512x512. Slice index 148. Computed tomography.
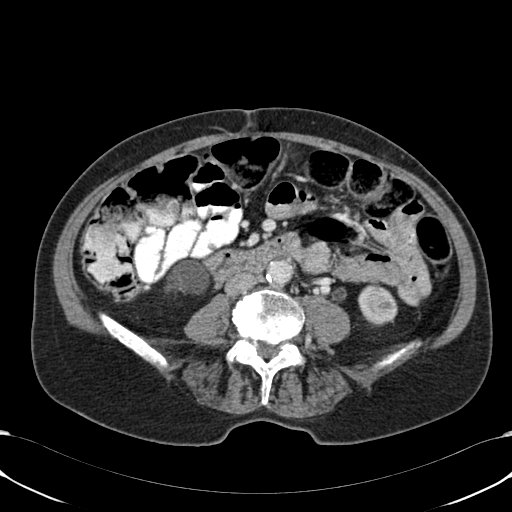
kidney:
  - (358,286,396,323)